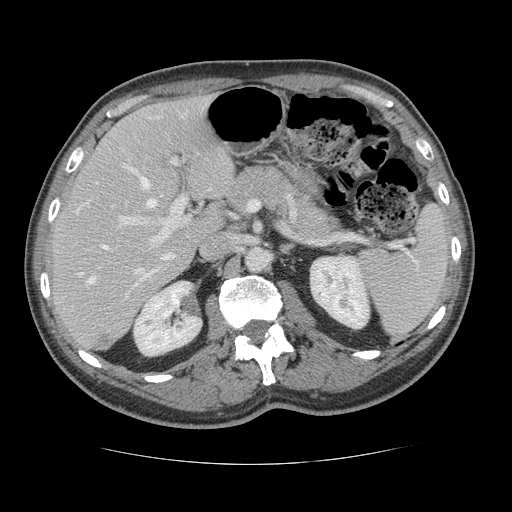

Liver. CT slice.

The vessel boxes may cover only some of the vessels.
partial: true
hepatic_vessel:
  # 15 of 20 shown
  - 87 276 94 282
  - 162 253 174 259
  - 119 216 146 226
  - 134 283 137 285
  - 147 199 156 206
  - 148 116 150 118
  - 149 196 191 243
  - 123 164 135 172
  - 75 201 88 213
  - 102 245 107 248
  - 140 175 149 188
  - 134 268 154 279
  - 170 158 176 164
  - 77 272 82 274
  - 125 293 127 297
liver_tumor:
  - 96 335 114 349